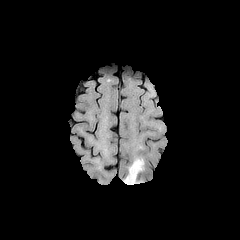
FLAIR MR image.
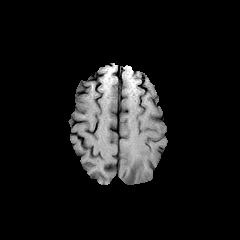
T1-weighted MRI.
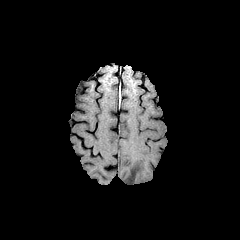
Same slice, post-contrast T1-weighted MR image.
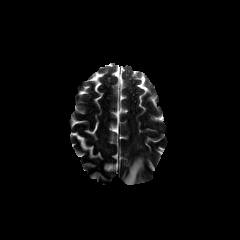
Same slice, T2-weighted magnetic resonance.
240x240. Head.
Edema: (left=124, top=159, right=142, bottom=184).